Hippocampus. MR.
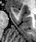 <segmentation>
  <anterior_hippocampus>x1=12 y1=7 x2=19 y2=12</anterior_hippocampus>
</segmentation>